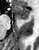
MRI slice. Medial temporal lobe. 39x50.

Anterior hippocampus: bounding box 12:6:28:19.